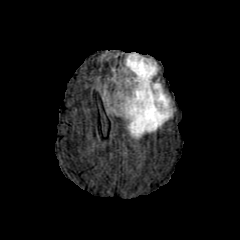
FLAIR MR image.
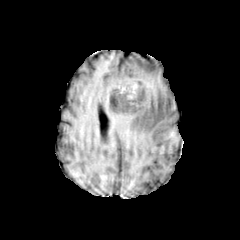
Same slice, T1-weighted MRI.
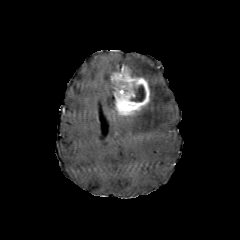
Post-contrast T1-weighted MR image.
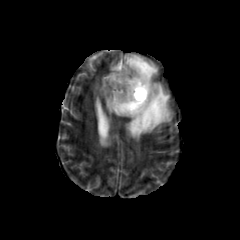
Same slice, T2-weighted MRI.
2 edema regions are located at (left=123, top=53, right=172, bottom=138), (left=102, top=85, right=117, bottom=114). The non-enhancing tumor core is located at (left=132, top=85, right=145, bottom=101). The enhancing tumor is bounded by (left=111, top=65, right=149, bottom=115).